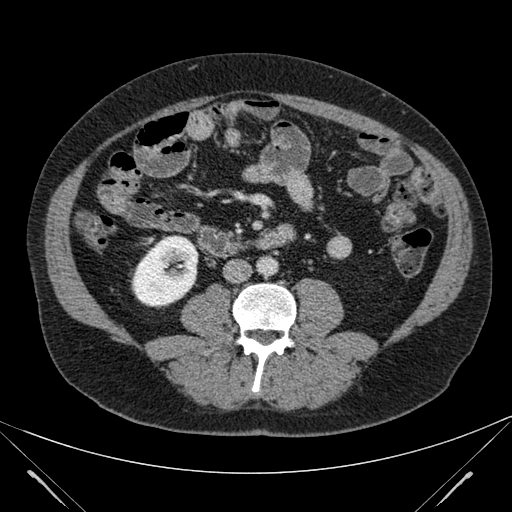
512x512. Computed tomography. • kidney: (133, 236, 197, 305)